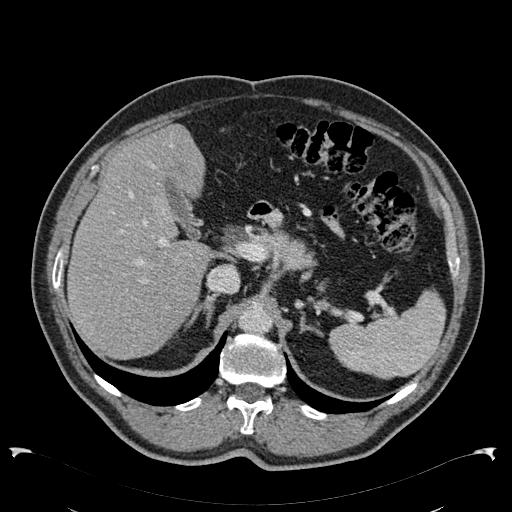
CT image. Image size 512x512.

liver: left=67, top=125, right=214, bottom=358 | focal liver lesion: left=154, top=198, right=169, bottom=217